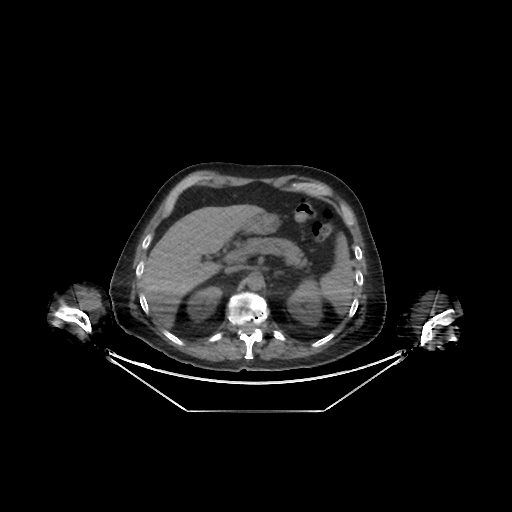
Abdomen. Image size 512x512. CT.
Kidney — x1=287 y1=282 x2=326 y2=326, x1=185 y1=282 x2=225 y2=322.
Liver — x1=141 y1=205 x2=269 y2=330, x1=224 y1=253 x2=235 y2=262.